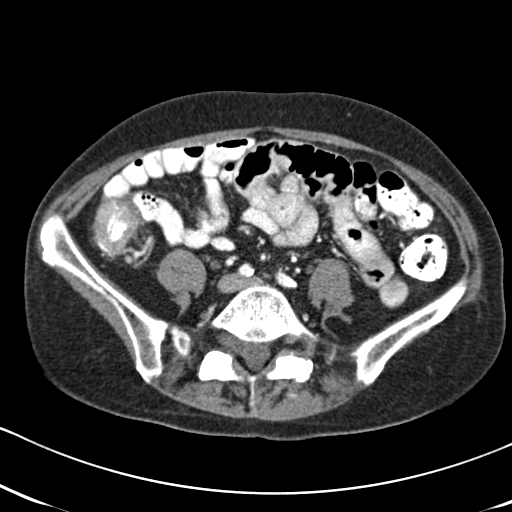

512x512 px | Computed tomography
The colon tumor lies within [93,202,138,252].